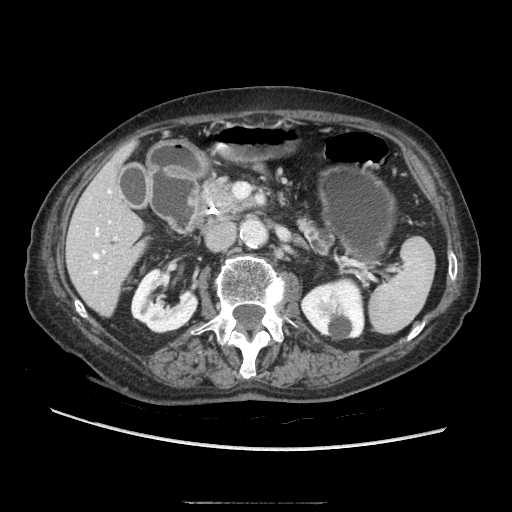
CT slice. The pancreatic tumor appears at 211,184,232,205. 2 pancreas regions are bounded by 204,178,253,213; 298,217,328,253.